Field of view 35 mm wide, 1.00 mm slice spacing | 35x53 px | MRI 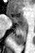

Posterior hippocampus: {"x1": 11, "y1": 26, "x2": 26, "y2": 44}.
Anterior hippocampus: {"x1": 10, "y1": 14, "x2": 23, "y2": 22}, {"x1": 22, "y1": 21, "x2": 25, "y2": 21}.